CT image | Slice index 433 | 512x512 px
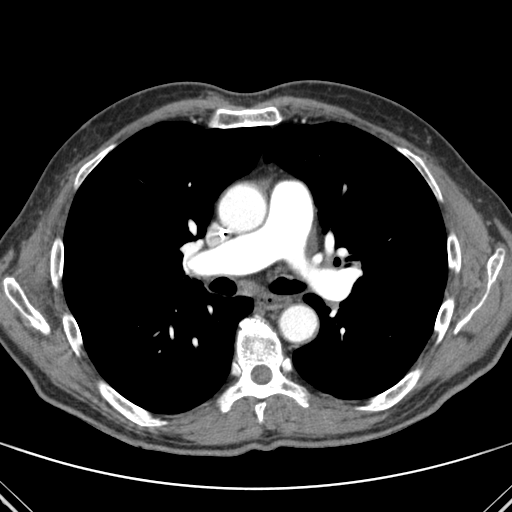 Bone = left=447, top=234, right=460, bottom=272; left=75, top=145, right=112, bottom=183; left=219, top=316, right=308, bottom=422; left=229, top=270, right=243, bottom=274; left=357, top=369, right=421, bottom=410; left=398, top=148, right=441, bottom=199; left=50, top=239, right=63, bottom=286; left=63, top=315, right=81, bottom=354; left=454, top=296, right=485, bottom=333; left=192, top=267, right=201, bottom=274; left=3, top=277, right=49, bottom=333; left=99, top=382, right=165, bottom=426; left=210, top=107, right=281, bottom=128; left=435, top=298, right=453, bottom=341; left=487, top=253, right=503, bottom=288.
Lung = left=63, top=121, right=447, bottom=413; left=307, top=295, right=317, bottom=304.